Field of view 480 mm wide, 1.25 mm slice spacing, Slice 194/252, CT slice 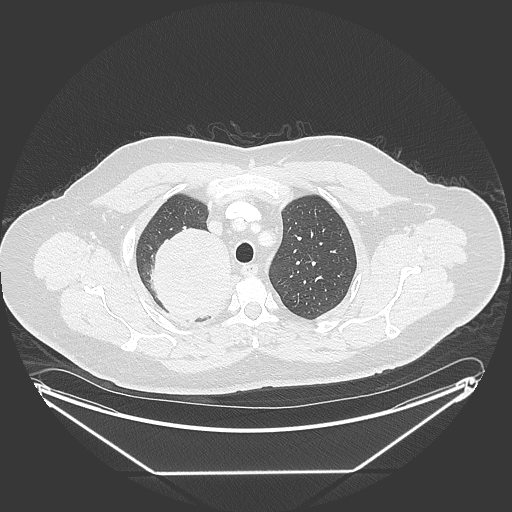 The lung tumor is bounded by box=[148, 226, 231, 323].